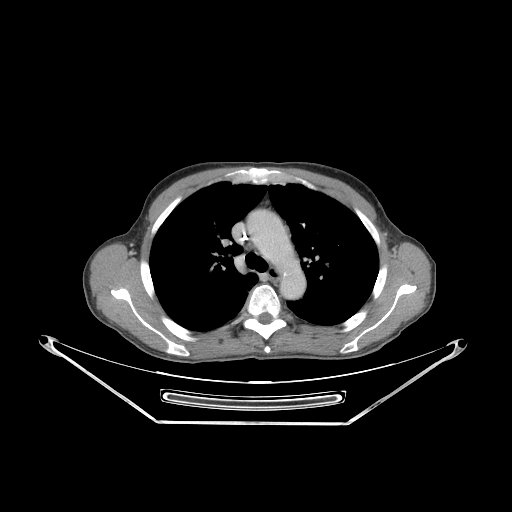 Thorax, Computed tomography

Annotated regions:
* lung: rect(150, 182, 378, 331)
* bone: rect(153, 198, 179, 231); rect(162, 318, 193, 339); rect(357, 210, 378, 242); rect(242, 169, 272, 183); rect(244, 285, 285, 339); rect(141, 262, 153, 296); rect(341, 284, 416, 351); rect(373, 266, 386, 297); rect(111, 288, 188, 355); rect(344, 312, 365, 330)